Brain. 240x240. Slice index 64.
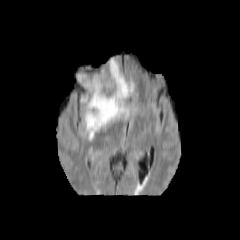
FLAIR MR image.
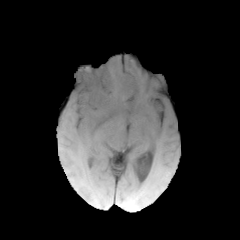
T1-weighted magnetic resonance.
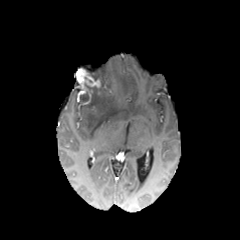
Post-contrast T1-weighted MR image of the same slice.
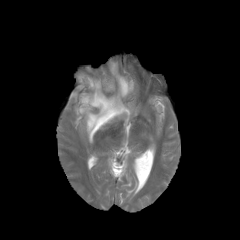
T2-weighted MR of the same slice.
The edema lies within bbox(78, 59, 135, 139). The non-enhancing tumor core appears at bbox(75, 66, 114, 111). The enhancing tumor is at bbox(76, 68, 100, 101).